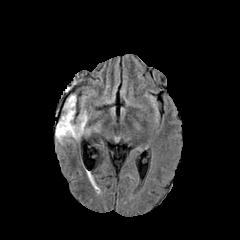
FLAIR MRI.
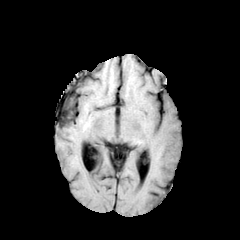
T1-weighted MR.
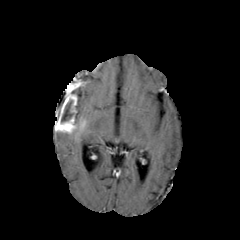
Post-contrast T1-weighted MR image.
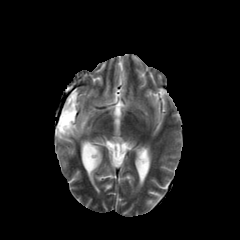
T2-weighted MR image of the same slice.
Head
• enhancing tumor: <bbox>55, 94, 85, 133</bbox>, <bbox>66, 83, 75, 94</bbox>
• edema: <bbox>58, 126, 89, 143</bbox>, <bbox>79, 111, 89, 120</bbox>
• non-enhancing tumor core: <bbox>61, 84, 81, 125</bbox>, <bbox>56, 92, 68, 124</bbox>